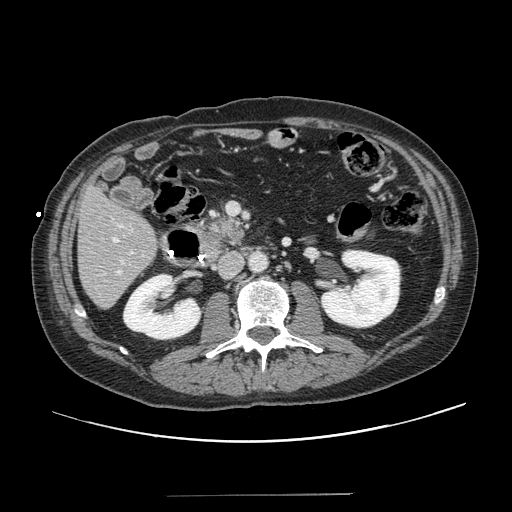

CT slice
pancreatic tumor: x1=203 y1=229 x2=221 y2=245 | pancreas: x1=206 y1=216 x2=248 y2=248